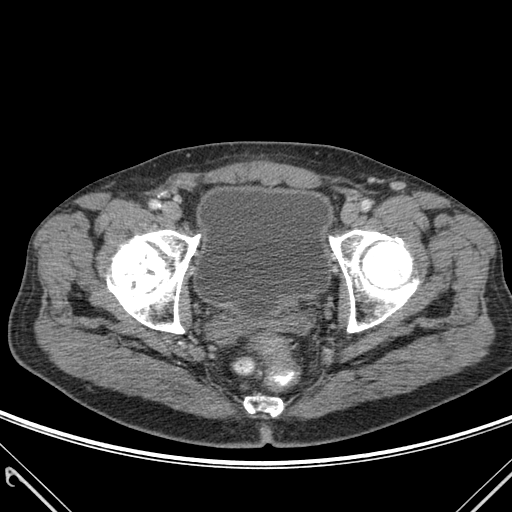
CT scan slice
bone: rect(107, 230, 200, 333); rect(329, 230, 418, 332); rect(244, 397, 283, 416) | urinary bladder: rect(196, 190, 329, 315)